FLAIR magnetic resonance.
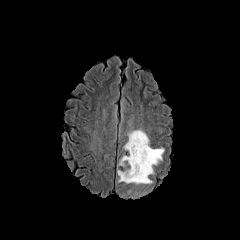
T1-weighted MRI.
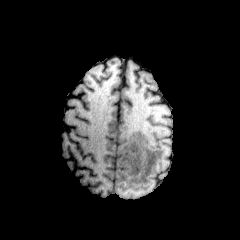
Post-contrast T1-weighted magnetic resonance.
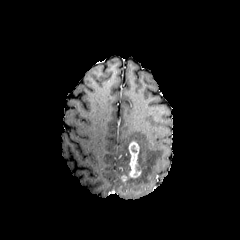
T2-weighted MR.
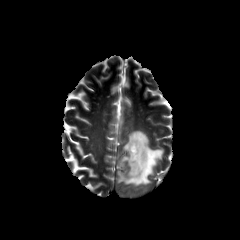
Brain
Segmented structures:
- edema: (118,130,163,198)
- enhancing tumor: (120,142,142,181)